Prostate. Slice 2/18.
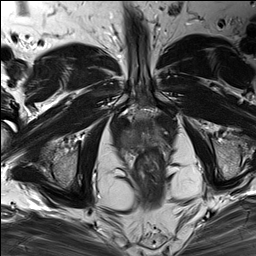
T2-weighted magnetic resonance.
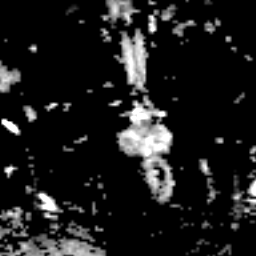
ADC MR image of the same slice.
The prostate lies within region(125, 124, 160, 146).